FLAIR magnetic resonance.
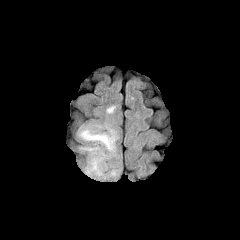
T1-weighted magnetic resonance.
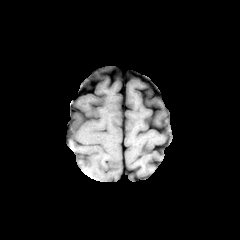
Post-contrast T1-weighted MR.
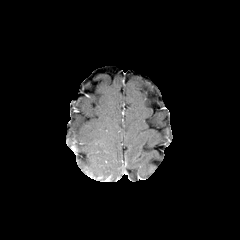
T2-weighted MR.
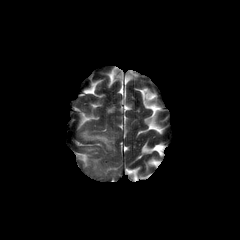
240x240 px | Brain
The edema is located at <bbox>80, 126, 112, 148</bbox>.